FLAIR MRI.
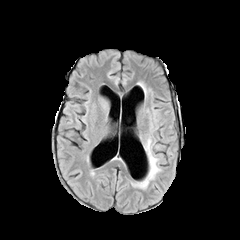
T1-weighted MR.
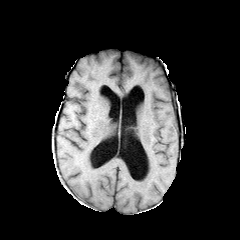
Post-contrast T1-weighted MR.
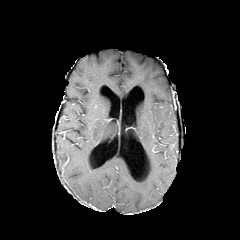
T2-weighted magnetic resonance.
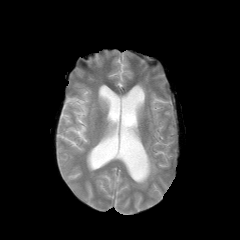
240x240; Head
* edema: l=131, t=106, r=161, b=189